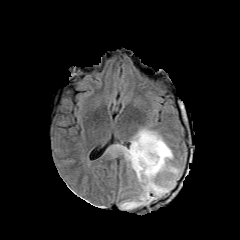
FLAIR magnetic resonance.
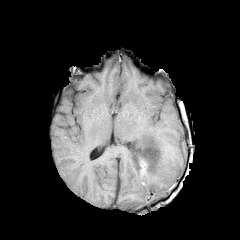
Same slice, T1-weighted MRI.
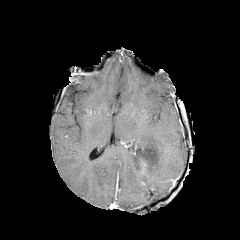
Post-contrast T1-weighted MR image.
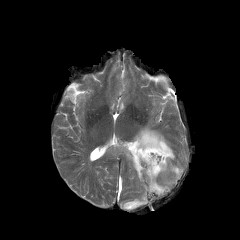
T2-weighted MR.
Brain
The non-enhancing tumor core lies within 130:140:139:155. The edema is bounded by 109:126:182:209.